FLAIR MRI.
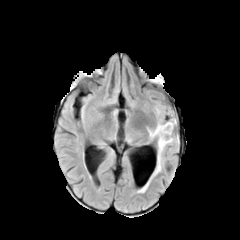
T1-weighted magnetic resonance.
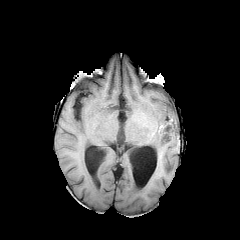
Post-contrast T1-weighted magnetic resonance.
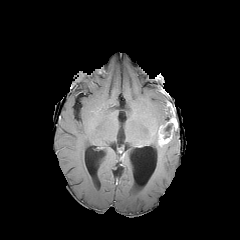
T2-weighted MRI.
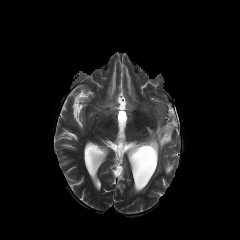
2 enhancing tumor regions appear at 158, 128, 171, 145; 168, 114, 177, 129. The non-enhancing tumor core lies within 160, 122, 172, 137. 2 edema regions are located at 146, 111, 171, 143; 138, 137, 173, 192.